CT image, Image size 512x512

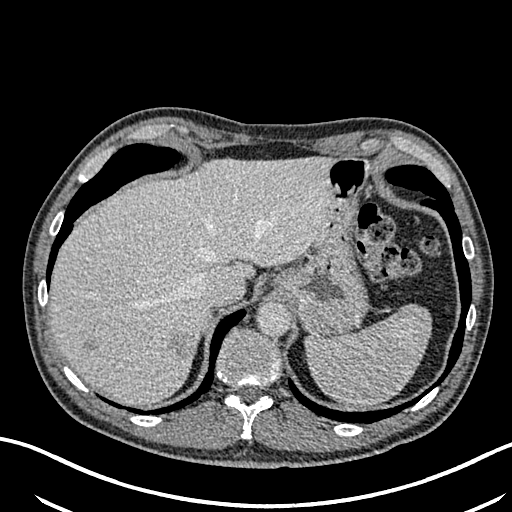

Liver at box=[49, 156, 334, 403].
Liver lesion at box=[168, 333, 192, 359]; box=[85, 342, 97, 351].